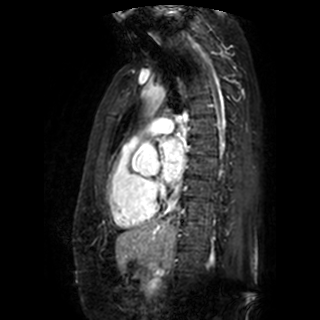 MRI slice; Cardiac; 320x320 px
Left atrium = (161,139,185,181).